Computed tomography; Thorax
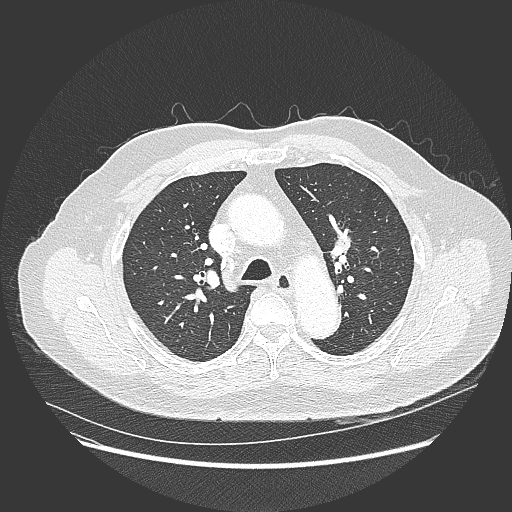
lung_tumor:
  - rect(327, 231, 352, 266)